38x50, Slice 30 of 38, Medial temporal lobe, MRI slice
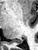
{
  "posterior_hippocampus": [
    "x1=13, y1=40, x2=22, y2=43"
  ]
}